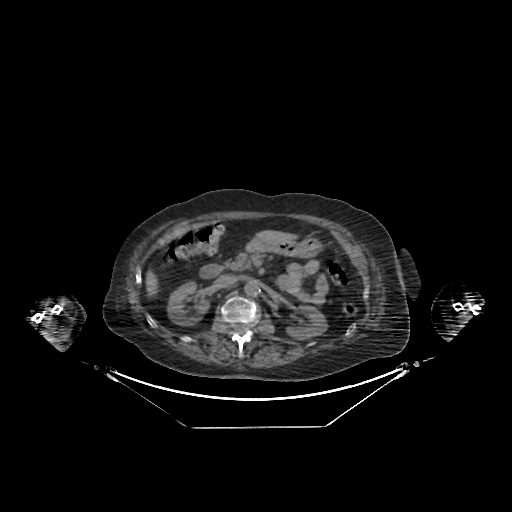

CT scan slice, Liver

2 liver regions are bounded by (248, 230, 293, 244), (145, 270, 159, 298). 2 kidney regions are located at (167, 281, 209, 325), (286, 304, 327, 339).